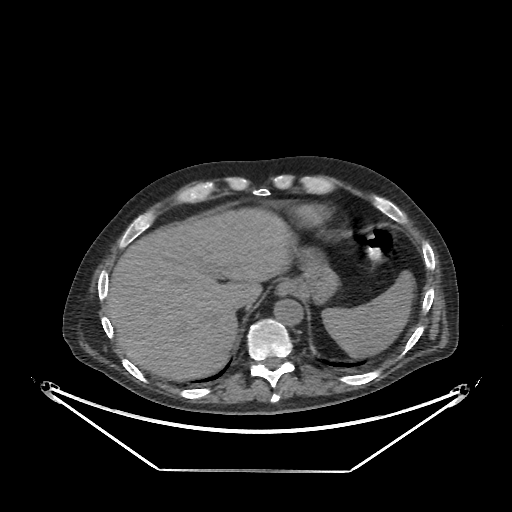 Abdomen; Computed tomography
Liver: x1=102, y1=209, x2=287, y2=380.